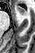 MR image; 35x53

Annotated regions:
* anterior hippocampus: box(16, 6, 25, 16)